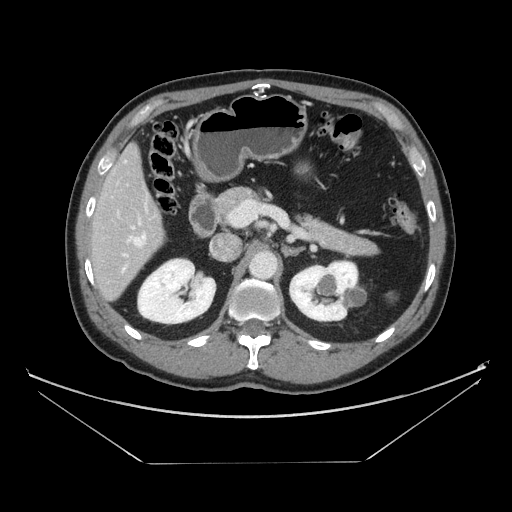
Abdomen. Computed tomography.

2 pancreas regions are located at left=217, top=186, right=263, bottom=221; left=293, top=214, right=379, bottom=256.